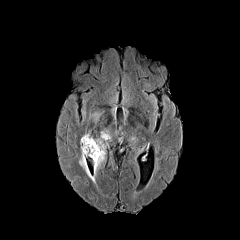
FLAIR magnetic resonance.
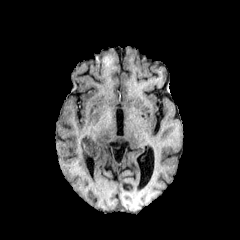
T1-weighted MR image.
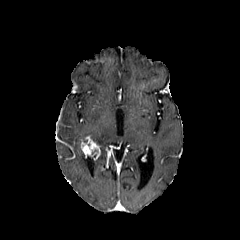
Post-contrast T1-weighted MRI.
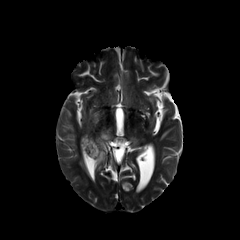
T2-weighted MR.
3 edema regions are bounded by [x1=89, y1=112, x2=102, y2=121], [x1=93, y1=130, x2=111, y2=175], [x1=79, y1=150, x2=95, y2=183]. The non-enhancing tumor core is located at [x1=87, y1=149, x2=98, y2=160]. The enhancing tumor is at [x1=80, y1=135, x2=100, y2=159].